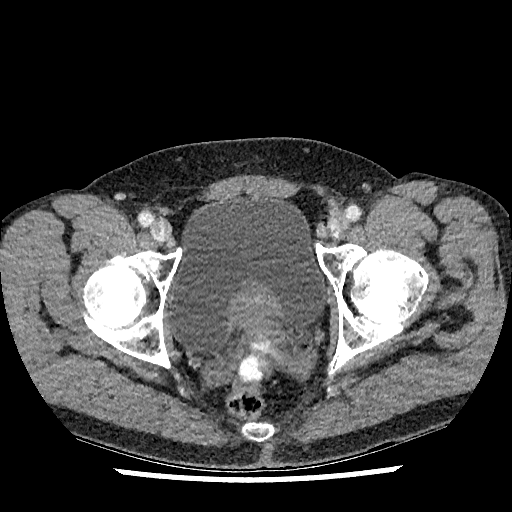

CT scan slice, Lower abdomen, 512x512

The urinary bladder lies within [168, 198, 327, 352].